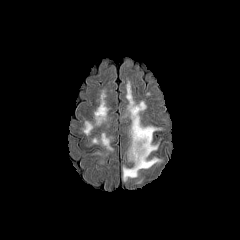
FLAIR MR image.
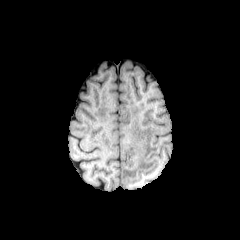
Same slice, T1-weighted magnetic resonance.
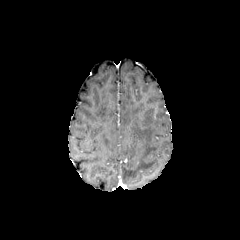
Post-contrast T1-weighted MR.
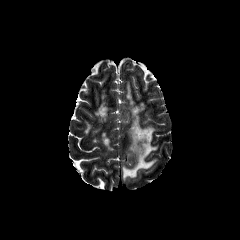
T2-weighted magnetic resonance of the same slice.
240x240 px | Head
Edema at bbox(83, 122, 93, 135); bbox(101, 134, 112, 150); bbox(94, 94, 106, 124); bbox(123, 82, 160, 182).